CT scan slice; 512x512 px; Abdomen

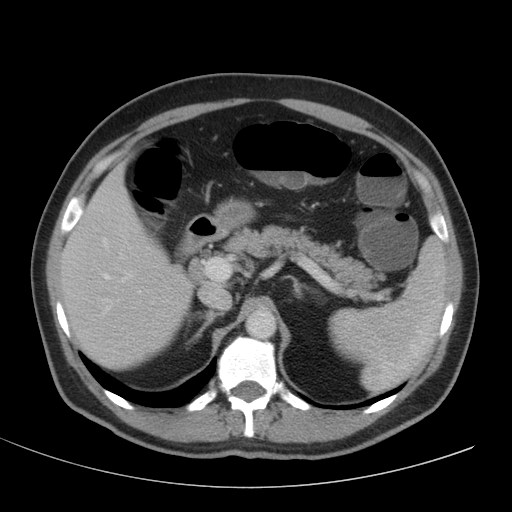

2 liver regions are bounded by left=199, top=279, right=230, bottom=309; left=56, top=162, right=193, bottom=366.